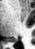

Medial temporal lobe | MRI
<segmentation>
  <posterior_hippocampus>bbox=[13, 39, 17, 42]</posterior_hippocampus>
</segmentation>